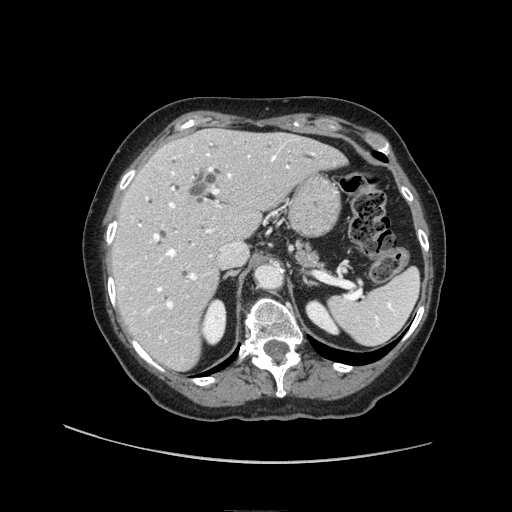

Abdomen; CT scan slice
pancreas: 295,243,320,266